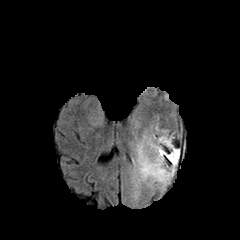
FLAIR magnetic resonance.
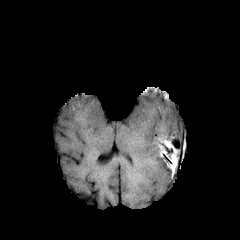
T1-weighted magnetic resonance.
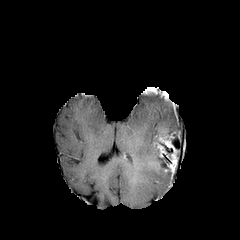
Same slice, post-contrast T1-weighted magnetic resonance.
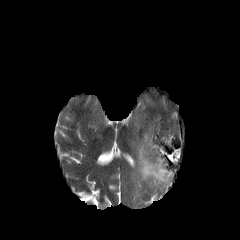
T2-weighted MR.
enhancing_tumor:
  - 160, 136, 178, 173
edema:
  - 131, 126, 176, 199